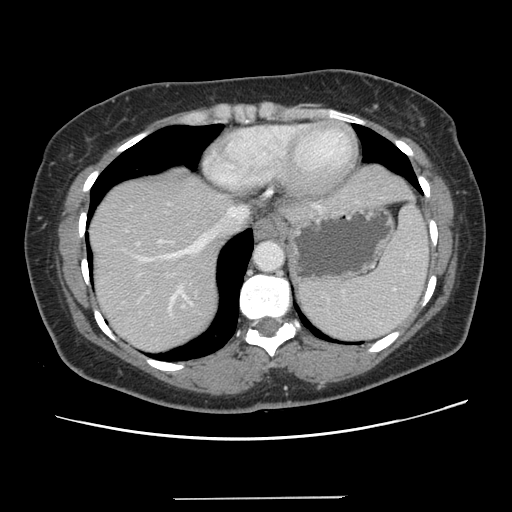 Liver | CT slice | 512x512 px
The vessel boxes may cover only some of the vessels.
<segmentation>
  <hepatic_vessel>box=[158, 240, 164, 242]; box=[189, 302, 191, 304]; box=[139, 257, 149, 261]; box=[169, 288, 187, 311]; box=[227, 207, 246, 218]; box=[169, 234, 210, 256]; box=[137, 243, 138, 244]</hepatic_vessel>
</segmentation>